Chest. CT image.
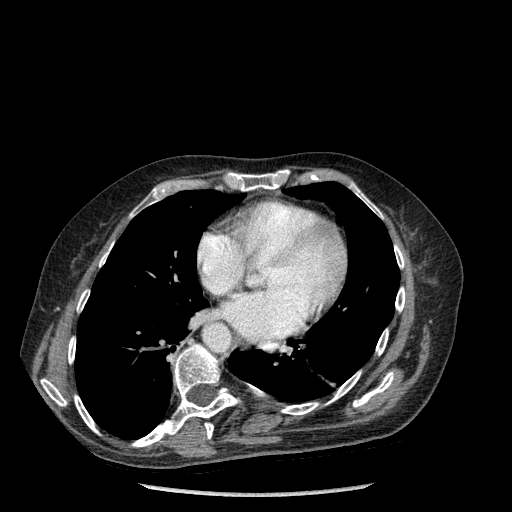 2 lung regions are located at (left=228, top=182, right=399, bottom=401), (left=75, top=190, right=242, bottom=439). The largest 15 bone regions (of 17) are bounded by (left=132, top=344, right=239, bottom=446), (left=395, top=287, right=405, bottom=311), (left=74, top=395, right=99, bottom=434), (left=40, top=379, right=66, bottom=406), (left=394, top=244, right=404, bottom=268), (left=227, top=170, right=289, bottom=191), (left=248, top=384, right=264, bottom=396), (left=376, top=329, right=388, bottom=355), (left=281, top=402, right=320, bottom=414), (left=350, top=183, right=382, bottom=218), (left=326, top=371, right=361, bottom=404), (left=77, top=289, right=89, bottom=312), (left=130, top=188, right=159, bottom=217), (left=353, top=372, right=394, bottom=407), (left=99, top=242, right=113, bottom=266).